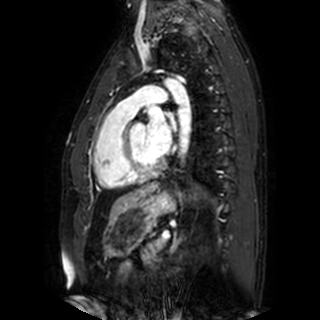 MR image | Cardiac
left_atrium:
  - [145,108,177,154]